Head.
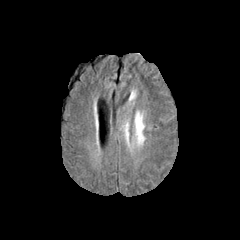
FLAIR MR.
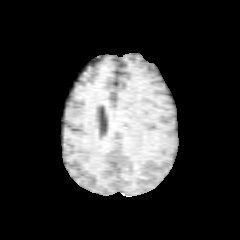
Same slice, T1-weighted magnetic resonance.
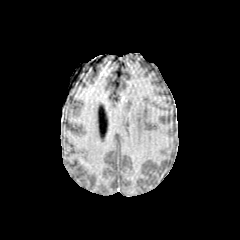
Post-contrast T1-weighted MR.
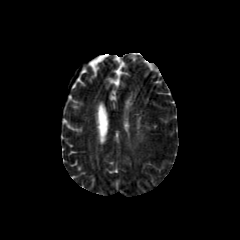
T2-weighted MRI.
Edema: [135, 112, 144, 142].